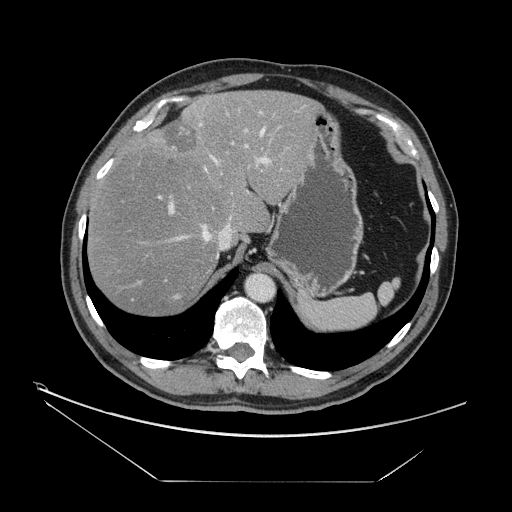 CT scan slice
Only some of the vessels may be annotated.
Segmented structures:
* hepatic vessel: x1=257, y1=157, x2=268, y2=164; x1=260, y1=128, x2=263, y2=135; x1=245, y1=145, x2=246, y2=146; x1=260, y1=112, x2=261, y2=113; x1=202, y1=226, x2=210, y2=239; x1=245, y1=130, x2=246, y2=131; x1=169, y1=204, x2=173, y2=212; x1=205, y1=168, x2=206, y2=170; x1=212, y1=157, x2=216, y2=162
* liver tumor: x1=160, y1=117, x2=196, y2=154